Slice index 418; CT slice

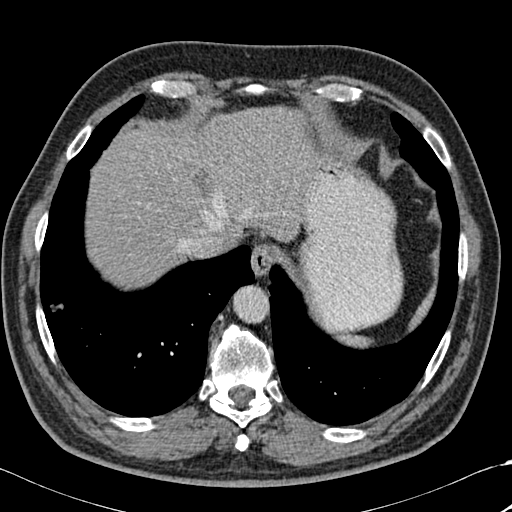

Bone: bounding box left=458, top=236, right=467, bottom=277; left=424, top=128, right=450, bottom=166; left=324, top=428, right=364, bottom=442; left=112, top=418, right=153, bottom=431; left=345, top=87, right=361, bottom=99; left=200, top=325, right=281, bottom=427; left=423, top=332, right=449, bottom=385; left=67, top=126, right=90, bottom=158; left=235, top=435, right=248, bottom=450; left=36, top=308, right=54, bottom=360; left=35, top=214, right=47, bottom=249; left=152, top=81, right=182, bottom=95; left=250, top=86, right=260, bottom=93.
Lung: bounding box left=269, top=112, right=459, bottom=425; left=40, top=94, right=254, bottom=416.
Liver lesion: bounding box left=192, top=168, right=214, bottom=198.
Liver: bounding box left=87, top=108, right=310, bottom=284; left=223, top=225, right=242, bottom=250.